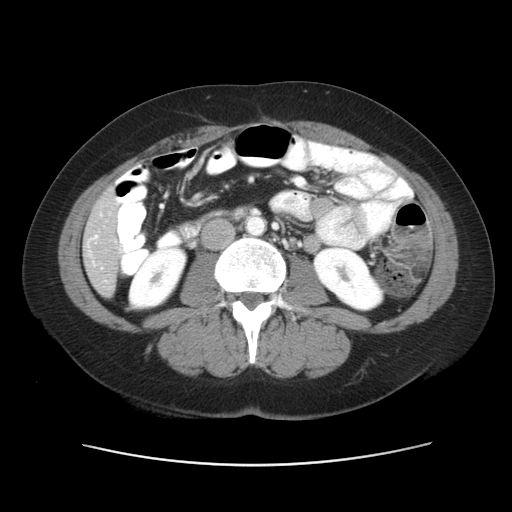
CT image.
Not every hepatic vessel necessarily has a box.
The hepatic vessel is at left=89, top=235, right=97, bottom=241.